Abdomen | CT scan slice | Image width 482 mm 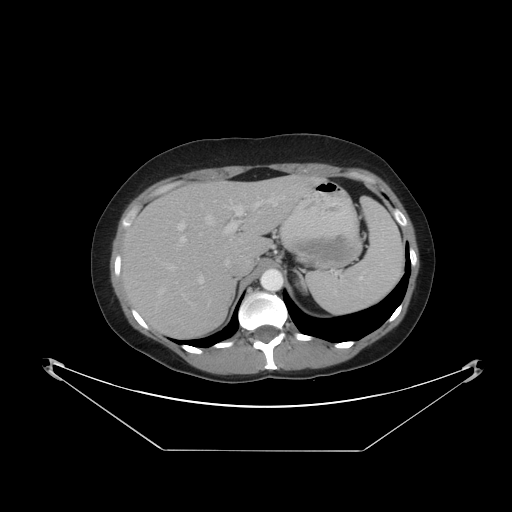
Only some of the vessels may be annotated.
Annotated regions:
- liver tumor: bbox=[304, 179, 313, 188]
- hepatic vessel (top 15 of 17): bbox=[254, 201, 262, 207]; bbox=[157, 287, 165, 296]; bbox=[240, 255, 247, 263]; bbox=[200, 204, 201, 206]; bbox=[280, 196, 284, 198]; bbox=[177, 221, 185, 230]; bbox=[268, 194, 279, 205]; bbox=[178, 236, 186, 245]; bbox=[225, 204, 243, 215]; bbox=[198, 276, 203, 287]; bbox=[224, 220, 240, 233]; bbox=[229, 236, 239, 252]; bbox=[224, 260, 228, 264]; bbox=[166, 263, 175, 270]; bbox=[205, 215, 213, 224]